Brain | 240x240 px | Slice 40 of 155
FLAIR magnetic resonance.
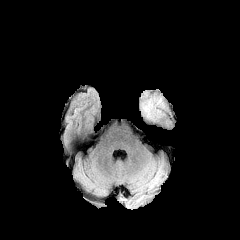
T1-weighted MRI.
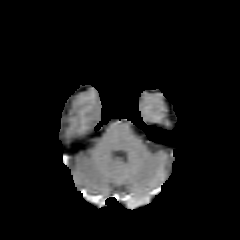
Post-contrast T1-weighted magnetic resonance.
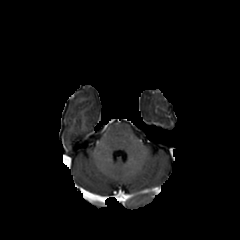
T2-weighted MR.
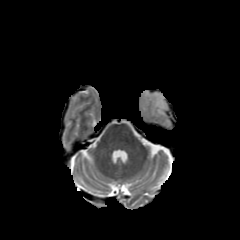
Segmented structures:
• edema: bbox=[154, 95, 164, 107]